Field of view 240 mm wide, 1.00 mm slice spacing.
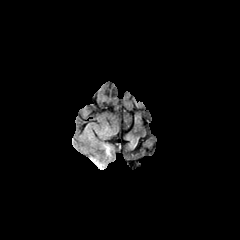
FLAIR magnetic resonance.
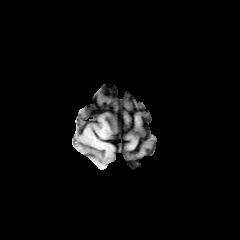
T1-weighted MR image.
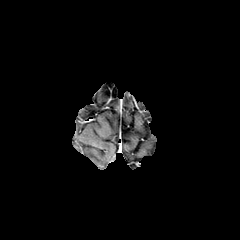
Same slice, post-contrast T1-weighted MRI.
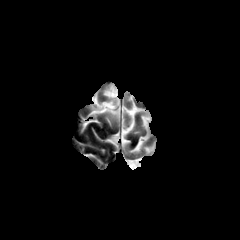
T2-weighted MR image.
edema:
  - x1=90 y1=157 x2=104 y2=168
  - x1=103 y1=144 x2=111 y2=157